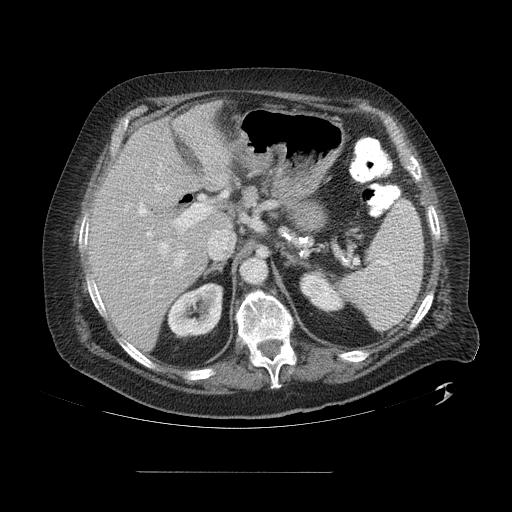
CT image
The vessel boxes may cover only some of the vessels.
{"hepatic_vessel": ["l=139, t=199, r=145, b=216", "l=159, t=242, r=167, b=253", "l=155, t=184, r=160, b=190", "l=205, t=161, r=208, b=168", "l=147, t=232, r=151, b=236", "l=149, t=277, r=155, b=284", "l=165, t=186, r=169, b=191", "l=174, t=204, r=207, b=233", "l=173, t=245, r=186, b=265"]}